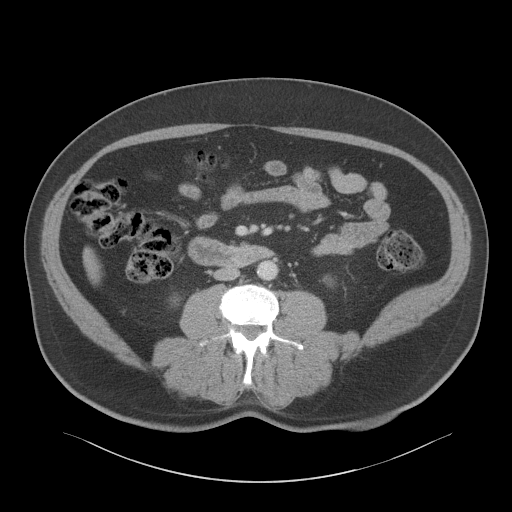

512x512 | Computed tomography

The liver appears at (left=90, top=258, right=98, bottom=273).